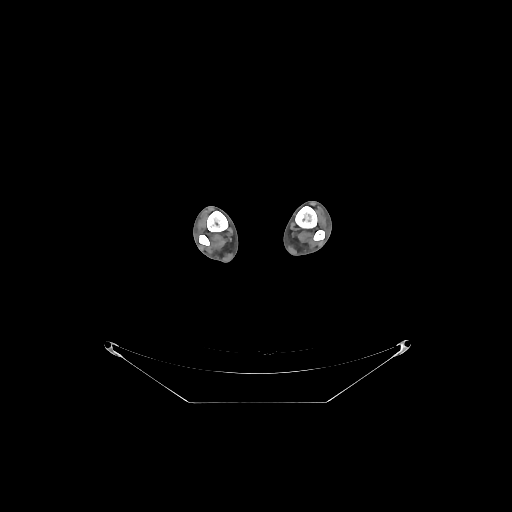

Computed tomography. 512x512 px.
4 bone regions are bounded by 199 235 209 245, 207 211 227 231, 295 206 317 228, 313 230 324 240.